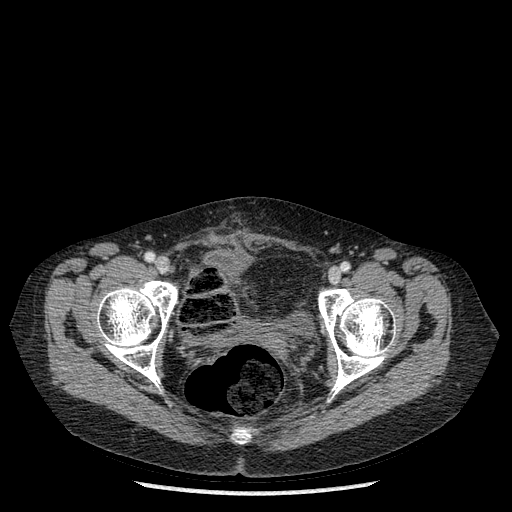 CT slice
Annotated regions:
* bone: <bbox>318, 289, 395, 398</bbox>, <bbox>95, 280, 177, 388</bbox>, <bbox>231, 430, 251, 444</bbox>